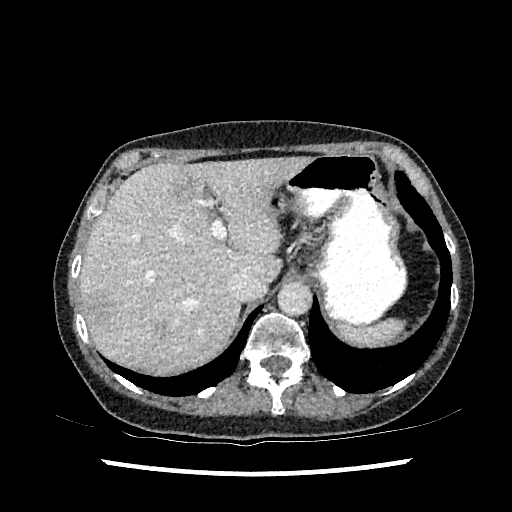

CT image, Abdomen
{
  "liver": [
    "l=80, t=157, r=311, b=372"
  ],
  "focal_liver_lesion": [
    "l=173, t=177, r=197, b=202",
    "l=83, t=289, r=117, b=326",
    "l=155, t=321, r=167, b=332"
  ]
}